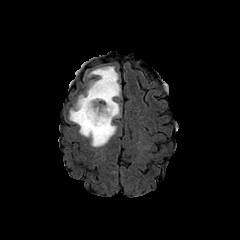
FLAIR MR image.
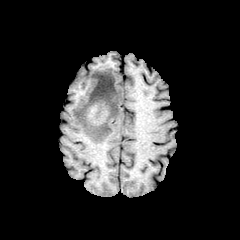
Same slice, T1-weighted MR.
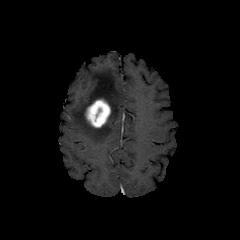
Post-contrast T1-weighted MR image of the same slice.
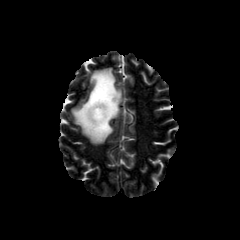
T2-weighted MR.
enhancing_tumor:
  - x1=85, y1=98, x2=111, y2=128
edema:
  - x1=69, y1=66, x2=122, y2=147